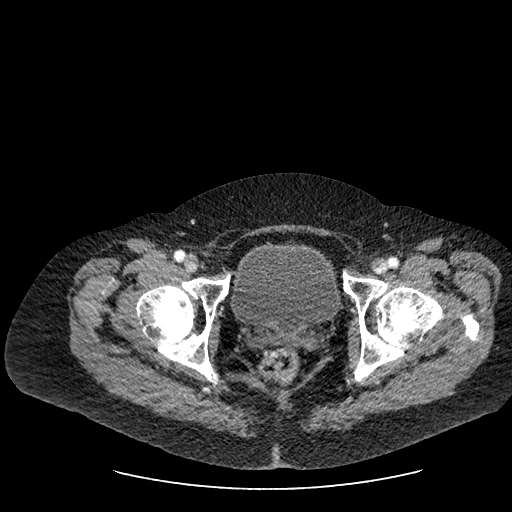

CT slice. Lower abdomen.

urinary bladder: {"x1": 230, "y1": 242, "x2": 340, "y2": 337}